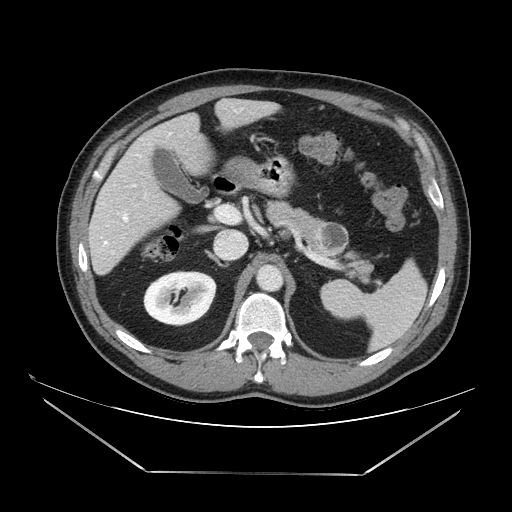
CT image; Abdomen
The pancreatic tumor is located at x1=316 y1=222 x2=349 y2=257. The pancreas is at x1=264 y1=199 x2=373 y2=281.